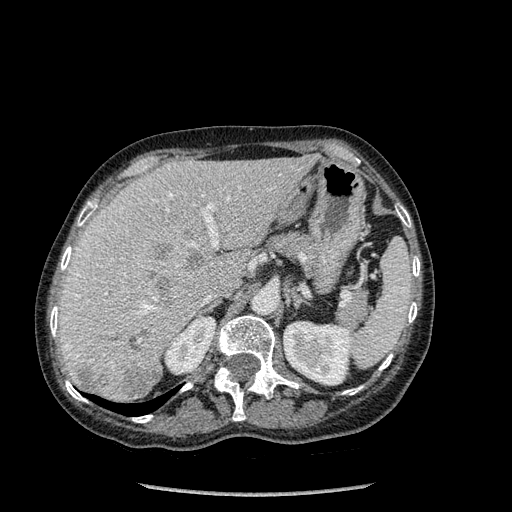
CT slice
The liver appears at bbox=[58, 155, 315, 402]. 13 bone regions are located at bbox=[412, 256, 419, 276]; bbox=[214, 367, 245, 420]; bbox=[407, 302, 417, 322]; bbox=[77, 202, 96, 226]; bbox=[132, 415, 152, 423]; bbox=[396, 205, 411, 227]; bbox=[342, 386, 362, 395]; bbox=[378, 354, 392, 370]; bbox=[50, 306, 58, 336]; bbox=[216, 315, 298, 398]; bbox=[180, 382, 192, 391]; bbox=[65, 380, 87, 402]; bbox=[60, 246, 72, 270]. 6 liver lesion regions are located at bbox=[123, 366, 157, 397]; bbox=[98, 375, 106, 384]; bbox=[151, 242, 173, 256]; bbox=[76, 366, 95, 391]; bbox=[188, 249, 202, 267]; bbox=[159, 282, 172, 300]. The lung is bounded by bbox=[90, 391, 173, 416]. 2 kidney regions are bounded by bbox=[283, 322, 353, 384]; bbox=[165, 317, 214, 373].